37x50 px, Magnetic resonance
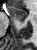

Anterior hippocampus: {"x1": 8, "y1": 7, "x2": 27, "y2": 23}.